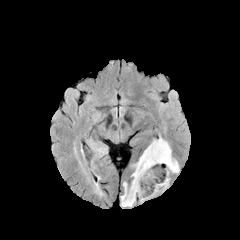
FLAIR MRI.
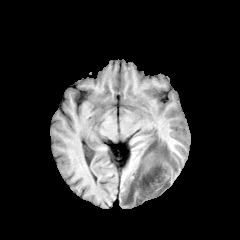
T1-weighted MRI.
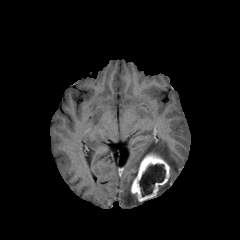
Same slice, post-contrast T1-weighted MR.
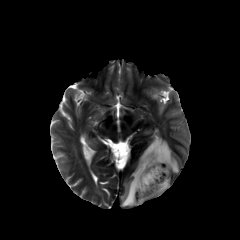
T2-weighted MR.
240x240 | Brain
<segmentation>
  <edema>{"x1": 121, "y1": 180, "x2": 139, "y2": 206}, {"x1": 131, "y1": 137, "x2": 179, "y2": 178}, {"x1": 159, "y1": 179, "x2": 169, "y2": 192}</edema>
  <enhancing_tumor>{"x1": 130, "y1": 153, "x2": 169, "y2": 202}</enhancing_tumor>
  <non-enhancing_tumor_core>{"x1": 139, "y1": 164, "x2": 165, "y2": 196}</non-enhancing_tumor_core>
</segmentation>